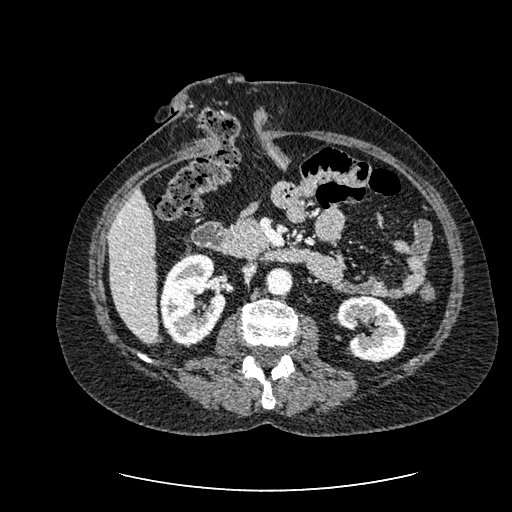 Abdomen, Computed tomography

kidney: [x1=161, y1=254, x2=224, y2=344], [x1=338, y1=296, x2=404, y2=361] | liver: [x1=109, y1=187, x2=157, y2=342]